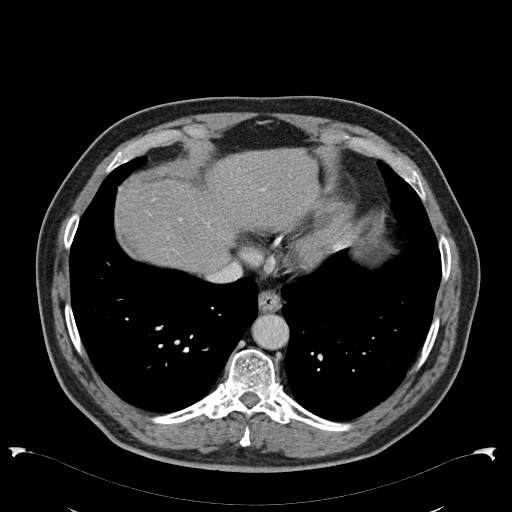

512x512 px; CT scan slice
Liver — rect(117, 150, 313, 272).